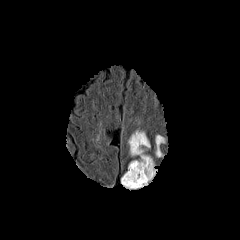
FLAIR magnetic resonance.
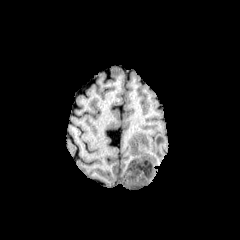
T1-weighted MR.
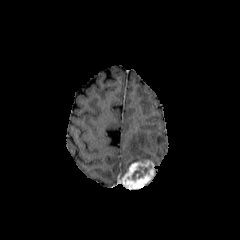
Post-contrast T1-weighted MRI.
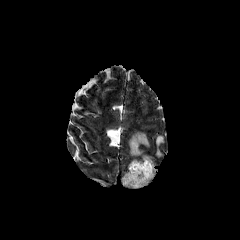
T2-weighted MR image.
<segmentation>
  <non-enhancing_tumor_core>[132,165,151,180]</non-enhancing_tumor_core>
  <edema>[128,130,152,160], [155,135,165,157]</edema>
  <enhancing_tumor>[121,160,154,189]</enhancing_tumor>
</segmentation>